MRI slice; Slice 9 of 37; Medial temporal lobe

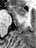

Anterior hippocampus: [11, 5, 25, 17].